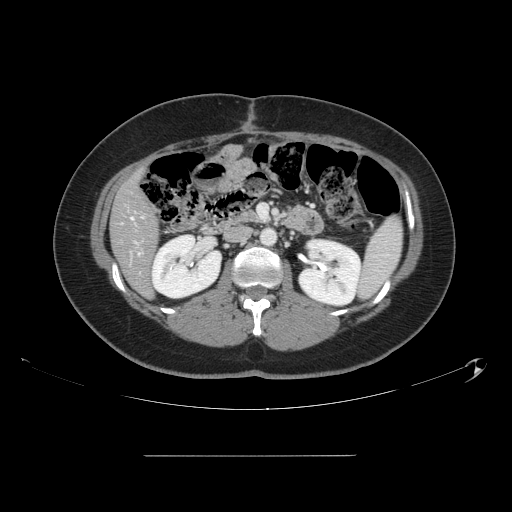

512x512 px | CT

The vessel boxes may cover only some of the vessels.
Hepatic vessel: bounding box <bbox>131, 218, 133, 219</bbox>.